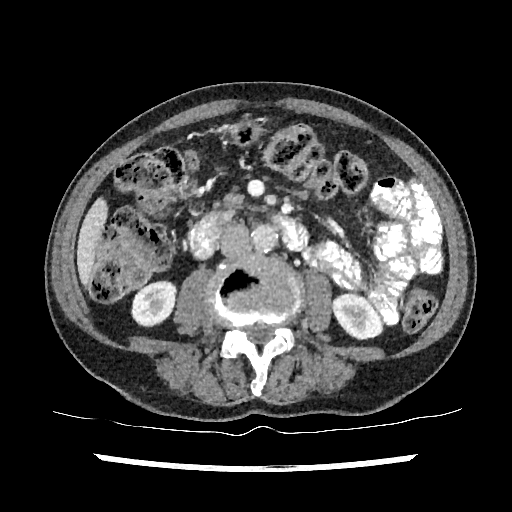

CT slice, Image size 512x512
Kidney — (133, 283, 174, 324), (334, 295, 381, 337).
Liver — (77, 199, 105, 278).